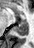
MRI. Medial temporal lobe.

{"posterior_hippocampus": ["<box>14,21,27,35</box>"]}